Slice 53 of 155 | Brain
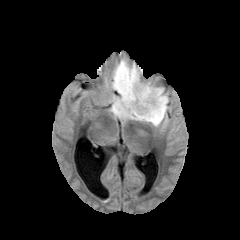
FLAIR MR.
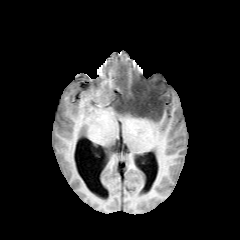
T1-weighted MRI.
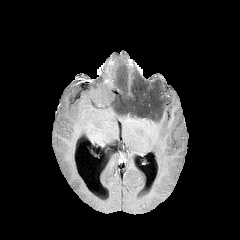
Post-contrast T1-weighted MRI.
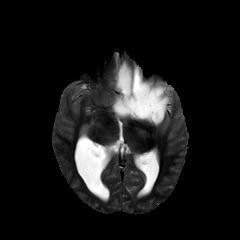
T2-weighted magnetic resonance of the same slice.
<segmentation>
  <non-enhancing_tumor_core>[114, 65, 167, 122]</non-enhancing_tumor_core>
  <edema>[109, 58, 170, 128]</edema>
</segmentation>